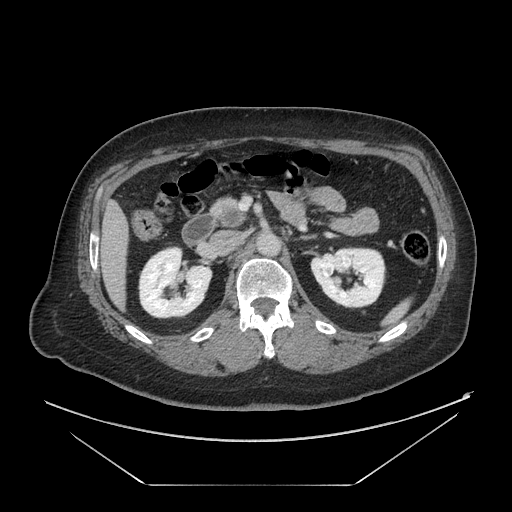

Abdomen, CT image
{
  "pancreatic_tumor": [
    "x1=222 y1=208 x2=238 y2=224"
  ],
  "pancreas": [
    "x1=212 y1=199 x2=243 y2=226"
  ]
}